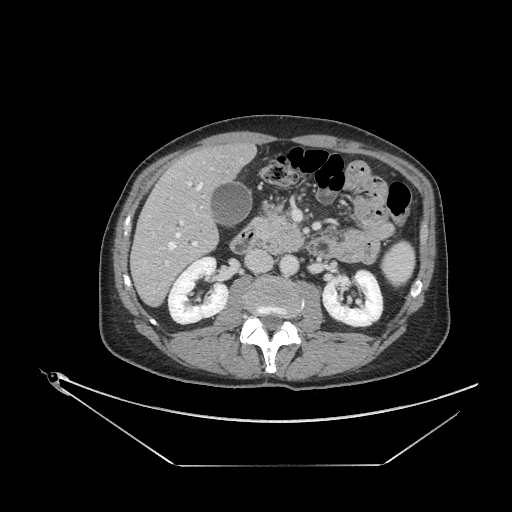 Computed tomography

Annotated regions:
• pancreatic tumor: x1=271, y1=223, x2=302, y2=249
• pancreas: x1=281, y1=237, x2=304, y2=252; x1=256, y1=212, x2=299, y2=248